CT | 512x512 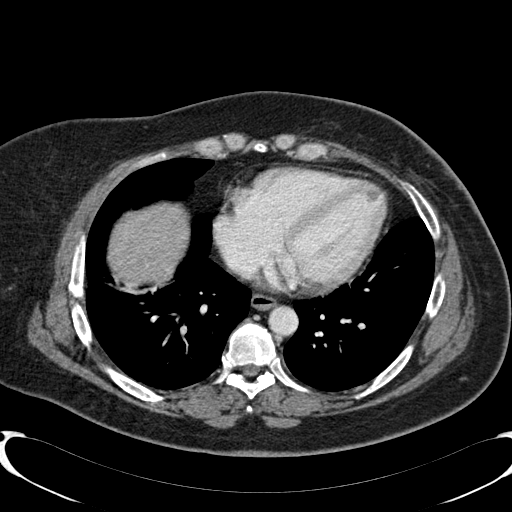
Segmented structures:
• liver: (107, 204, 186, 281)